Abdomen; Field of view 410x410 mm; CT
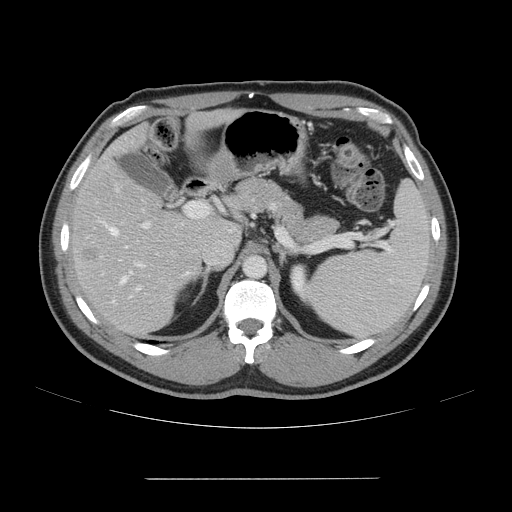 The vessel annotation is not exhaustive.
liver tumor: [82, 247, 99, 263] | hepatic vessel: [135, 262, 142, 266], [181, 223, 183, 224], [125, 246, 127, 247], [109, 227, 117, 235], [129, 271, 131, 274], [115, 184, 118, 191], [137, 287, 140, 290], [130, 296, 132, 297], [100, 256, 101, 257], [142, 222, 149, 228], [112, 299, 114, 302], [120, 277, 126, 283]